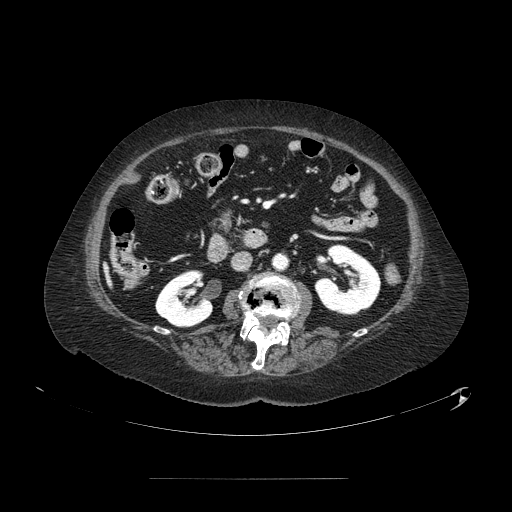 CT slice

pancreas:
  - x1=217 y1=212 x2=232 y2=230